CT slice, Abdomen
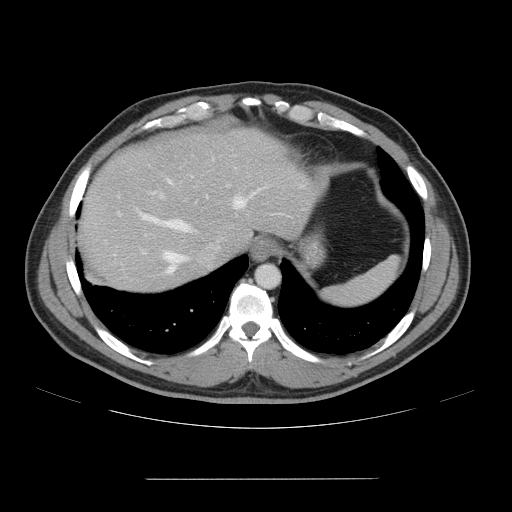

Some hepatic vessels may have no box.
hepatic vessel: [227, 185, 228, 186], [167, 179, 171, 183], [118, 212, 119, 215], [142, 250, 144, 253], [160, 194, 162, 196], [152, 192, 156, 193], [139, 213, 190, 230], [163, 252, 186, 272], [234, 189, 259, 208]